CT scan slice, Slice index 68
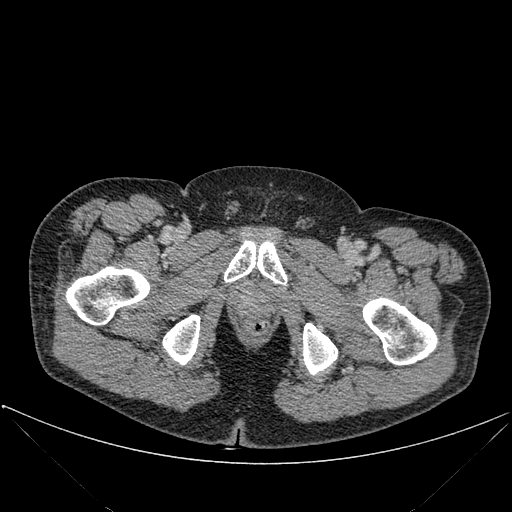 Annotated regions:
- bone: bbox=[303, 323, 337, 374]; bbox=[66, 267, 149, 324]; bbox=[363, 298, 436, 364]; bbox=[224, 241, 286, 284]; bbox=[163, 315, 199, 364]